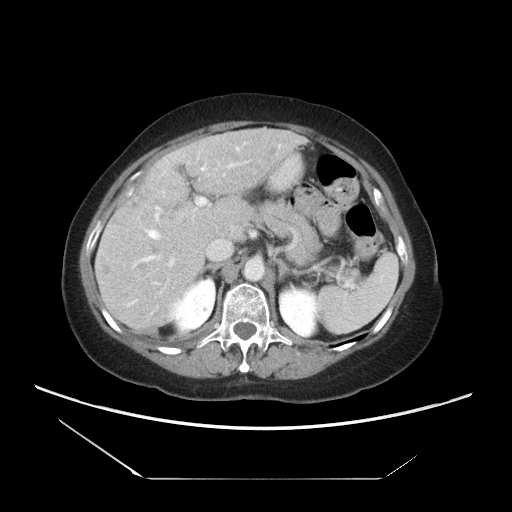
Computed tomography. Abdomen.
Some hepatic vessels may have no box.
Hepatic vessel = {"x1": 197, "y1": 197, "x2": 205, "y2": 205}, {"x1": 155, "y1": 207, "x2": 159, "y2": 220}, {"x1": 227, "y1": 163, "x2": 237, "y2": 167}, {"x1": 128, "y1": 300, "x2": 135, "y2": 305}, {"x1": 169, "y1": 259, "x2": 173, "y2": 265}, {"x1": 133, "y1": 255, "x2": 159, "y2": 266}, {"x1": 156, "y1": 282, "x2": 158, "y2": 283}, {"x1": 201, "y1": 165, "x2": 205, "y2": 170}, {"x1": 147, "y1": 230, "x2": 159, "y2": 238}, {"x1": 236, "y1": 147, "x2": 239, "y2": 150}, {"x1": 278, "y1": 145, "x2": 280, "y2": 147}.